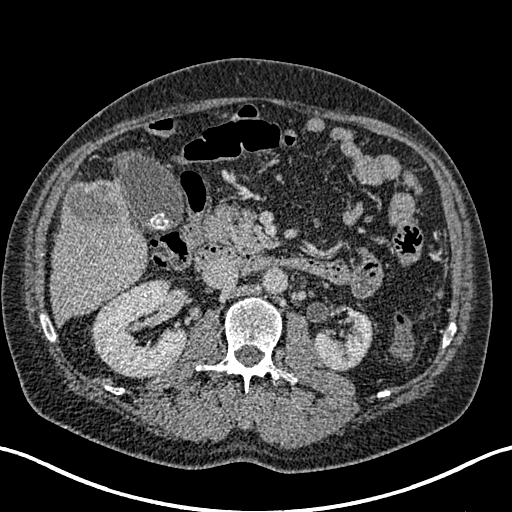
CT scan slice.
Findings:
* kidney: <box>315,310,371,369</box>, <box>93,281,185,376</box>
* liver lesion: <box>64,182,121,229</box>
* liver: <box>50,180,147,325</box>